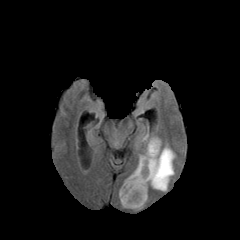
FLAIR MRI.
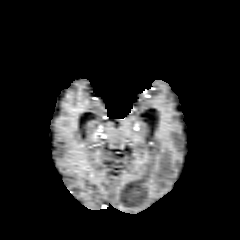
T1-weighted magnetic resonance.
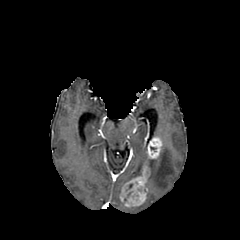
Same slice, post-contrast T1-weighted MR.
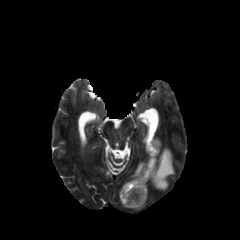
T2-weighted MR image of the same slice.
240x240 px
2 edema regions are located at 127,156,145,179; 148,146,174,191. The non-enhancing tumor core is located at 144,155,159,174. 2 enhancing tumor regions appear at 119,164,150,208; 147,138,161,159.